FLAIR MRI.
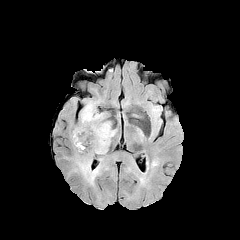
T1-weighted MR.
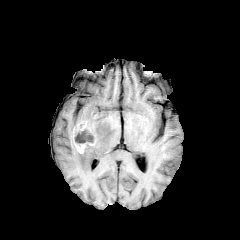
Post-contrast T1-weighted MRI.
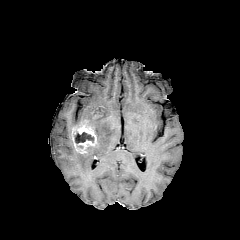
T2-weighted MR.
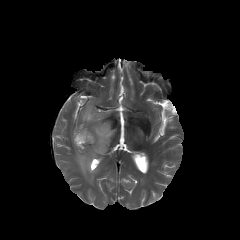
Brain
The non-enhancing tumor core is located at (73,132,94,143). The edema is at (75,97,117,185). The enhancing tumor is located at (72,124,96,153).